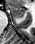

Magnetic resonance | Hippocampus

{"anterior_hippocampus": ["<box>7,6,24,17</box>"]}